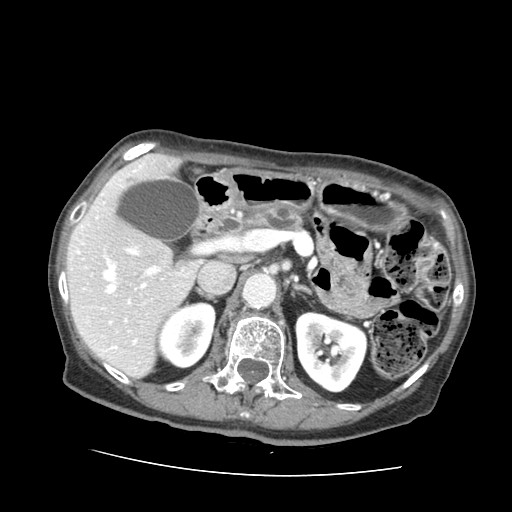 CT scan slice. Annotated regions:
* pancreas: [246, 207, 304, 232]